FLAIR MR image.
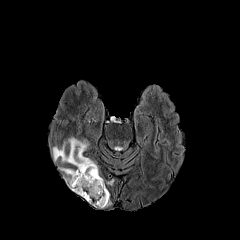
T1-weighted MR image.
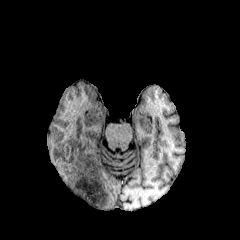
Post-contrast T1-weighted MRI.
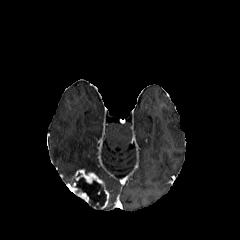
T2-weighted MR.
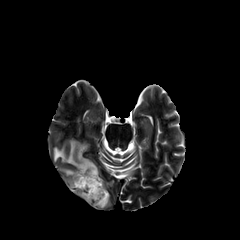
<segmentation>
  <edema>[58,168,73,174], [51,138,98,176]</edema>
  <non-enhancing_tumor_core>[73,177,106,209]</non-enhancing_tumor_core>
  <enhancing_tumor>[72,168,109,208], [67,182,88,202]</enhancing_tumor>
</segmentation>